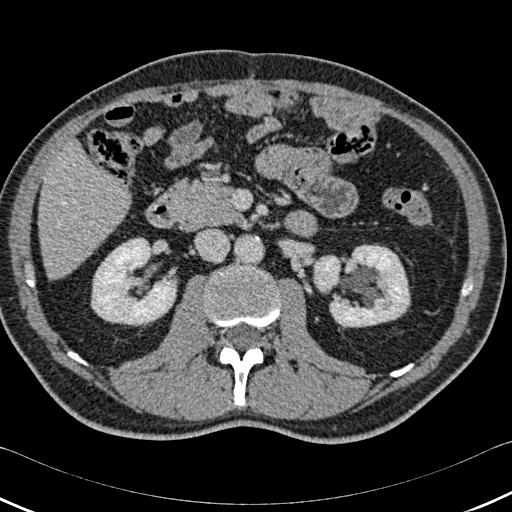

CT scan slice
Liver: 38:145:130:278.
Kidney: 330:246:409:326, 314:256:339:290, 92:239:176:324.
Bone: 68:352:86:364, 390:364:412:376, 220:347:262:405, 205:267:280:327, 462:285:471:294.